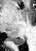
MRI
<segmentation>
  <posterior_hippocampus>box=[8, 37, 25, 45]</posterior_hippocampus>
</segmentation>